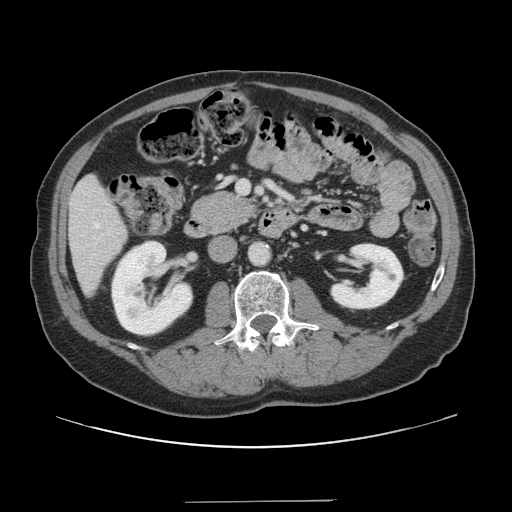 CT slice | Liver
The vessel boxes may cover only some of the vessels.
Hepatic vessel: region(237, 181, 248, 192); region(95, 224, 98, 227).